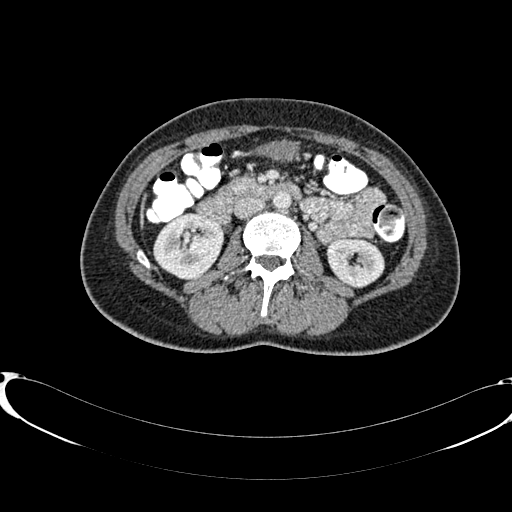 Liver. CT scan slice.

Liver = 140, 196, 146, 226.
Kidney = 328, 240, 383, 285; 155, 215, 222, 277.